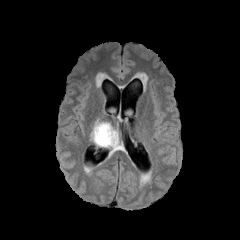
FLAIR MRI.
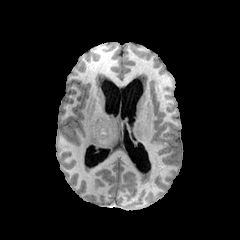
Same slice, T1-weighted MR image.
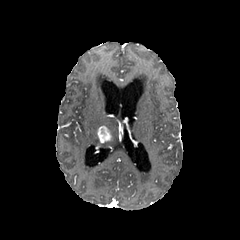
Post-contrast T1-weighted magnetic resonance.
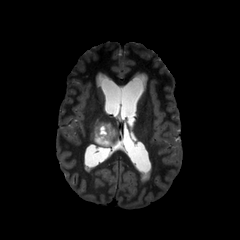
T2-weighted MR of the same slice.
<segmentation>
  <non-enhancing_tumor_core>{"x1": 100, "y1": 131, "x2": 116, "y2": 144}</non-enhancing_tumor_core>
  <enhancing_tumor>{"x1": 96, "y1": 125, "x2": 110, "y2": 142}</enhancing_tumor>
  <edema>{"x1": 90, "y1": 119, "x2": 118, "y2": 151}</edema>
</segmentation>